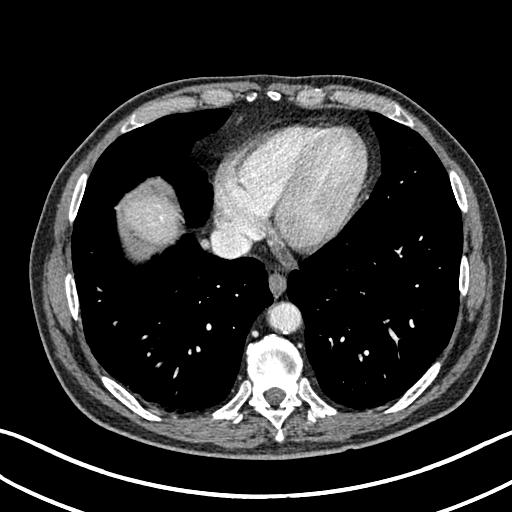 Computed tomography

Liver: 123, 194, 175, 244.